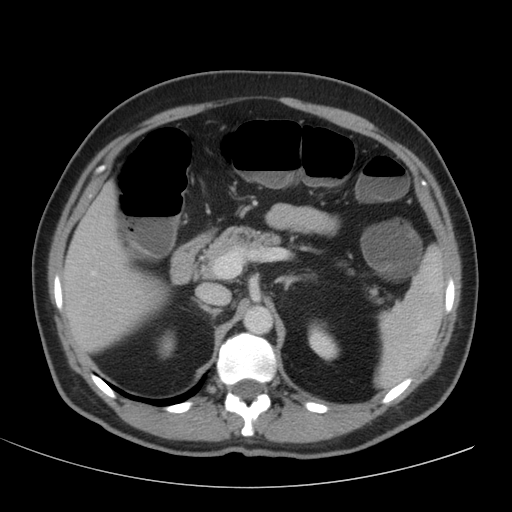 CT; 512x512
2 kidney regions are located at <bbox>163, 338, 171, 352</bbox>, <bbox>309, 326, 337, 358</bbox>. 2 liver regions are located at <bbox>61, 190, 149, 351</bbox>, <bbox>210, 287, 223, 297</bbox>.